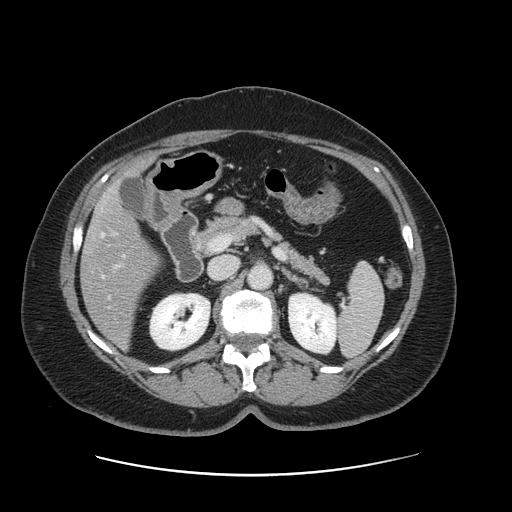
512x512 | CT scan slice
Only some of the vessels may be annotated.
hepatic_vessel:
  - [108,296,109,298]
  - [103,276,104,277]
  - [115,265,119,267]
  - [101,233,104,236]
  - [113,233,116,234]